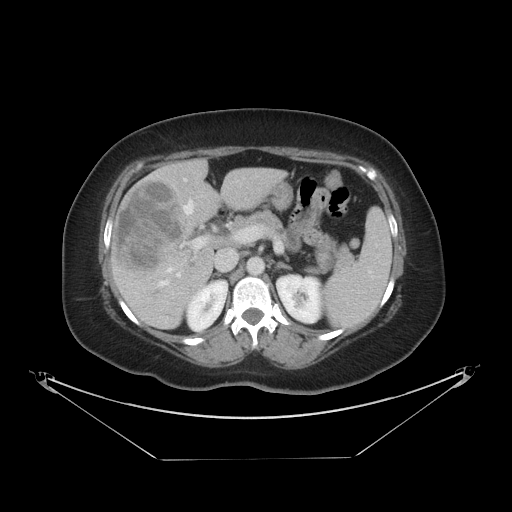 512x512; Computed tomography

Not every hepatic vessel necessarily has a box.
hepatic vessel: box(178, 274, 179, 276); box(166, 267, 173, 272); box(183, 179, 186, 180); box(180, 237, 203, 251); box(183, 199, 191, 213); box(158, 280, 168, 285) | liver tumor: box(113, 182, 187, 271)